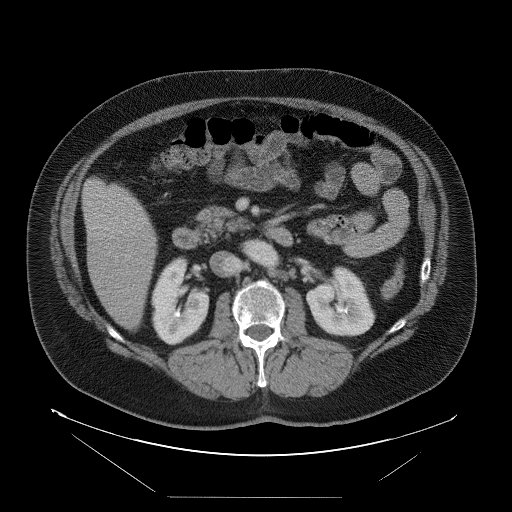

Abdomen, CT image
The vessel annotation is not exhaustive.
The hepatic vessel is at bbox=[125, 255, 130, 256].